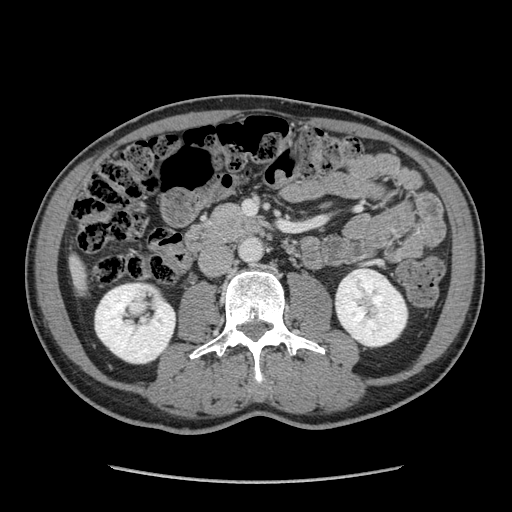
Computed tomography | Abdomen
Pancreas: l=214, t=204, r=244, b=225.